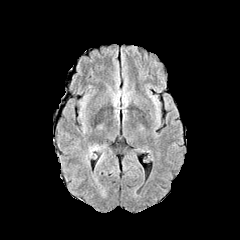
FLAIR magnetic resonance.
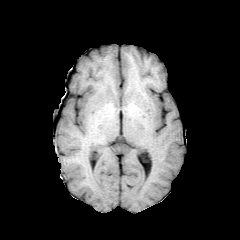
T1-weighted MR image of the same slice.
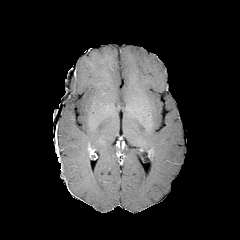
Post-contrast T1-weighted MR.
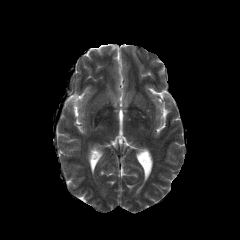
T2-weighted MR of the same slice.
edema:
  - (92,144,105,151)
  - (97,150,106,164)